FLAIR MRI.
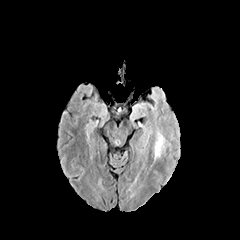
T1-weighted magnetic resonance.
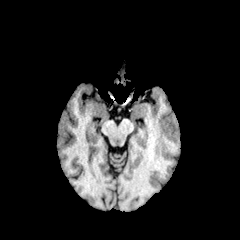
Post-contrast T1-weighted MRI.
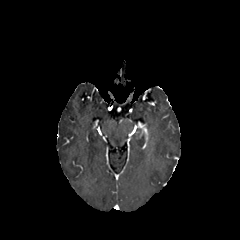
T2-weighted MR.
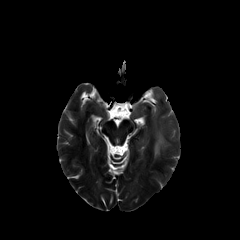
Image size 240x240, Head
<segmentation>
  <edema>[x1=154, y1=129, x2=164, y2=158]</edema>
</segmentation>